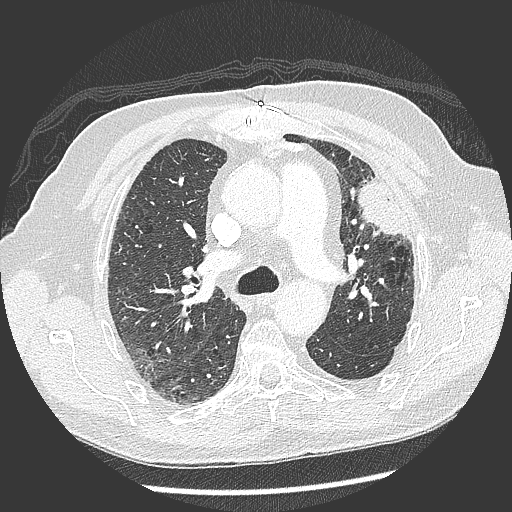 Computed tomography
The lung tumor lies within 357,176,411,239.